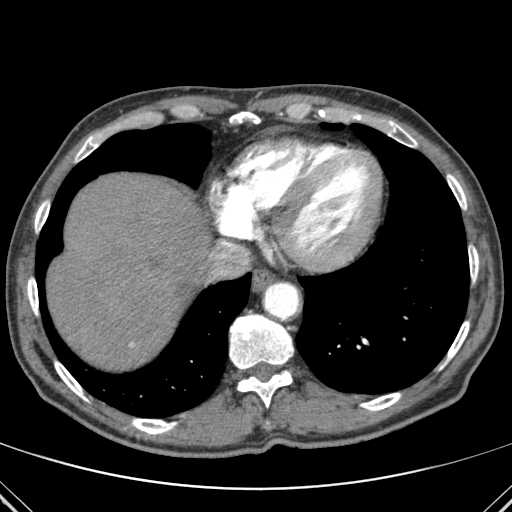
CT slice; 512x512 px
The liver lies within rect(47, 173, 211, 370). 3 lung regions are bounded by rect(321, 123, 343, 130); rect(36, 123, 251, 417); rect(296, 124, 469, 393). 13 bone regions are located at rect(383, 121, 417, 147); rect(469, 248, 478, 280); rect(132, 419, 176, 434); rect(75, 136, 98, 160); rect(229, 315, 293, 369); rect(35, 201, 49, 232); rect(27, 278, 38, 314); rect(360, 393, 400, 410); rect(447, 321, 469, 360); rect(230, 112, 260, 123); rect(447, 174, 466, 209); rect(237, 371, 292, 407); rect(54, 361, 88, 401).